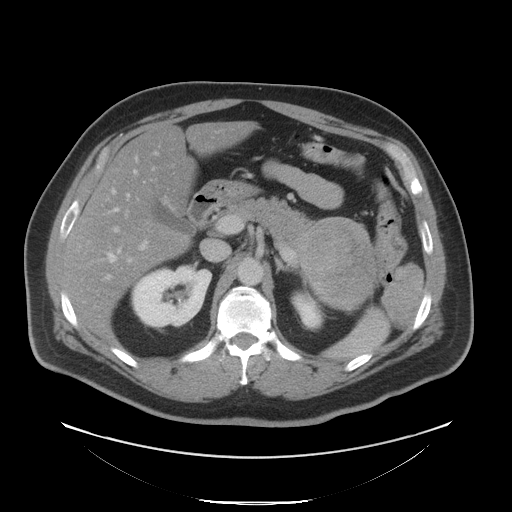

Image size 512x512; CT
Pancreatic tumor = region(301, 217, 376, 308).
Pancreas = region(231, 198, 339, 260); region(374, 247, 379, 271).